FLAIR MR image.
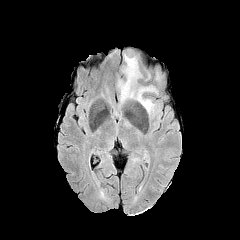
T1-weighted MR.
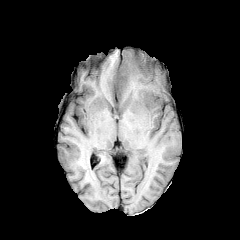
Post-contrast T1-weighted magnetic resonance.
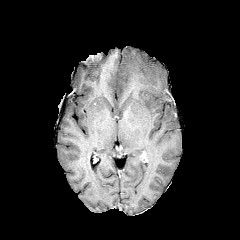
T2-weighted MR image.
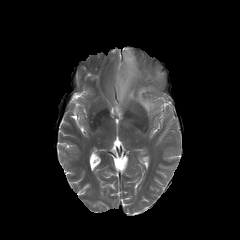
Brain
Edema: left=118, top=51, right=157, bottom=117.